240x240. Slice 92 of 155. Head.
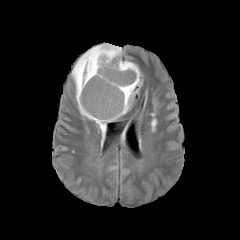
FLAIR magnetic resonance.
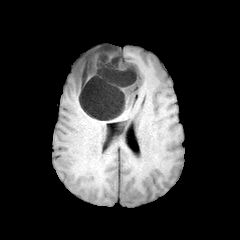
T1-weighted MRI.
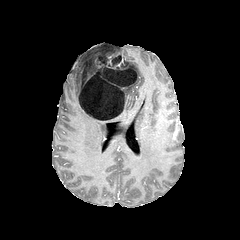
Post-contrast T1-weighted magnetic resonance.
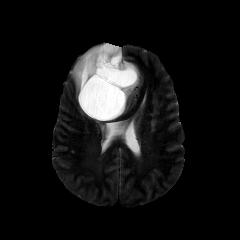
T2-weighted MRI of the same slice.
non-enhancing_tumor_core:
  - x1=78, y1=45, x2=137, y2=121
edema:
  - x1=71, y1=43, x2=121, y2=138
  - x1=124, y1=60, x2=141, y2=113